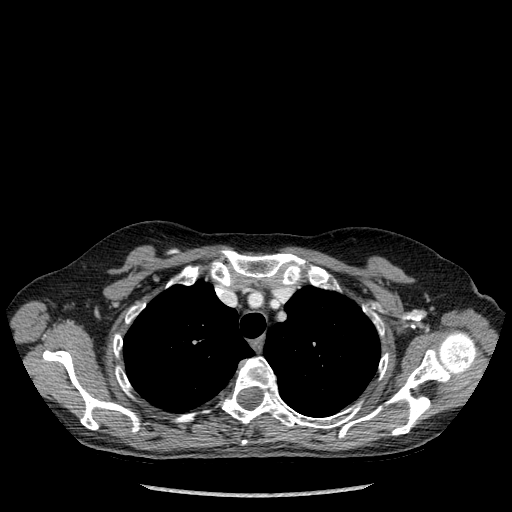 Thorax | CT scan slice

Annotated regions:
• bone: [x1=115, y1=366, x2=131, y2=396], [x1=166, y1=266, x2=198, y2=287], [x1=211, y1=250, x2=331, y2=293], [x1=113, y1=334, x2=122, y2=357], [x1=218, y1=331, x2=477, y2=438], [x1=175, y1=413, x2=195, y2=421], [x1=125, y1=303, x2=145, y2=323], [x1=370, y1=312, x2=384, y2=335], [x1=43, y1=350, x2=139, y2=432], [x1=379, y1=353, x2=388, y2=379]
• lung: [x1=123, y1=280, x2=265, y2=412], [x1=264, y1=286, x2=380, y2=417]